FLAIR magnetic resonance.
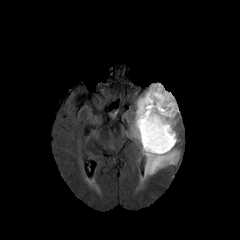
T1-weighted MR image.
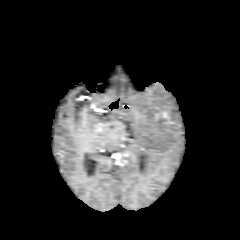
Post-contrast T1-weighted magnetic resonance.
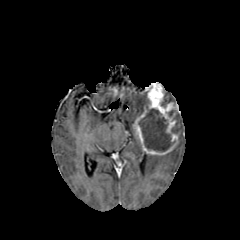
T2-weighted MRI.
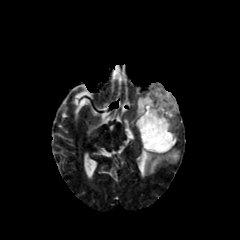
Image size 240x240
Enhancing tumor: bounding box (left=131, top=83, right=179, bottom=155).
Edema: bounding box (left=142, top=148, right=180, bottom=179), (left=130, top=92, right=145, bottom=128).
Non-enhancing tumor core: bounding box (left=139, top=109, right=175, bottom=151).